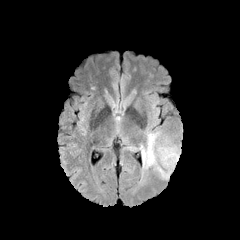
FLAIR magnetic resonance.
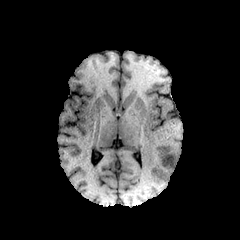
T1-weighted MR image.
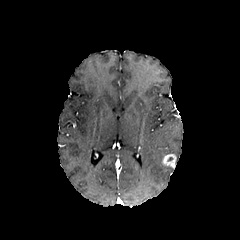
Post-contrast T1-weighted MRI.
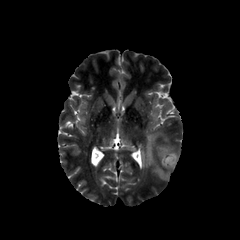
T2-weighted MR.
240x240.
Edema — l=141, t=132, r=157, b=172; l=157, t=166, r=171, b=180.
Enhancing tumor — l=160, t=149, r=176, b=168.